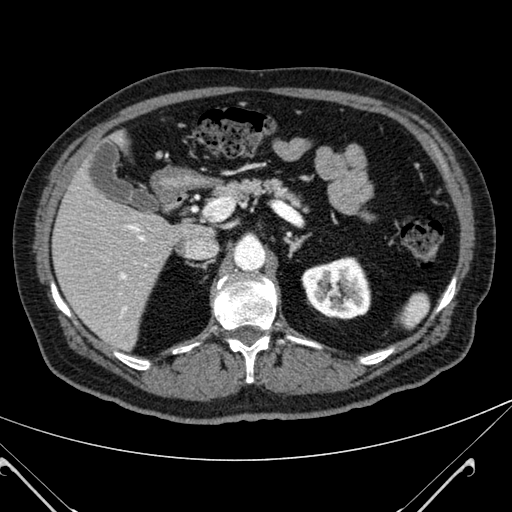

CT image

{
  "kidney": [
    "(left=303, top=259, right=369, bottom=317)"
  ],
  "liver": [
    "(left=49, top=157, right=210, bottom=351)"
  ]
}